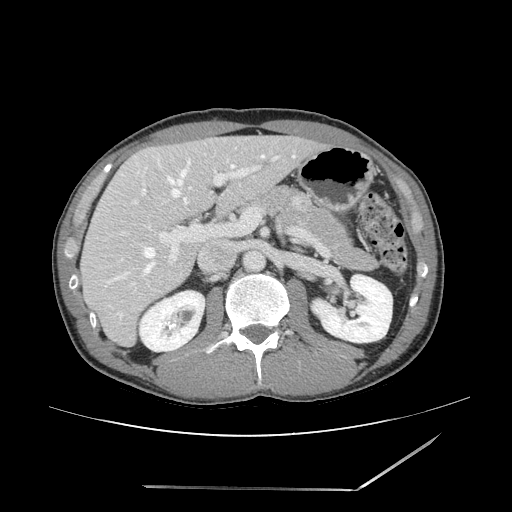 CT scan slice.

<segmentation>
  <pancreatic_tumor>292, 193, 311, 212</pancreatic_tumor>
  <pancreas>255, 185, 377, 271</pancreas>
</segmentation>